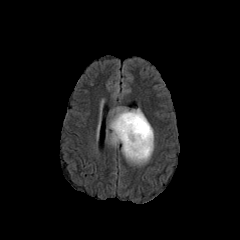
FLAIR magnetic resonance.
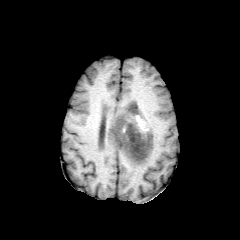
T1-weighted MR image.
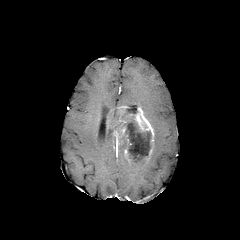
Same slice, post-contrast T1-weighted magnetic resonance.
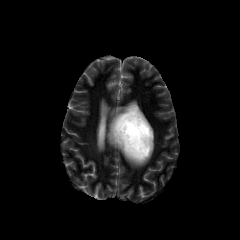
T2-weighted MRI.
Head.
2 non-enhancing tumor core regions are bounded by (left=109, top=108, right=119, bottom=125), (left=107, top=107, right=152, bottom=160). 3 enhancing tumor regions are located at (left=134, top=108, right=153, bottom=144), (left=113, top=125, right=125, bottom=148), (left=107, top=106, right=128, bottom=128). The edema lies within (left=121, top=131, right=154, bottom=166).